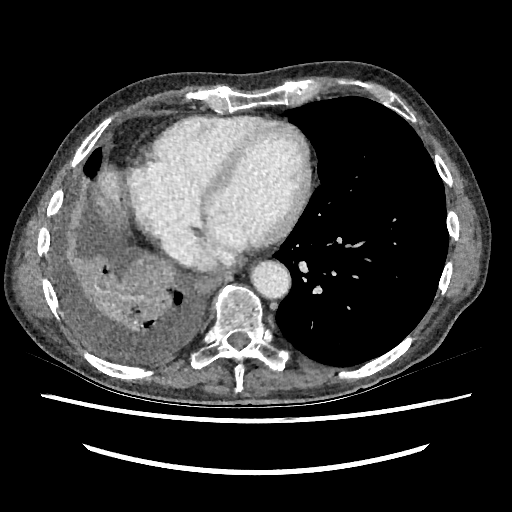 512x512 px; CT slice; Abdomen
{"liver": ["region(99, 174, 119, 206)"]}